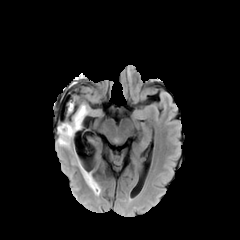
FLAIR MR.
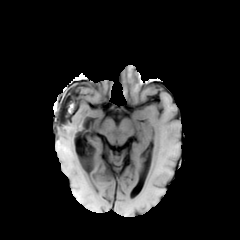
T1-weighted MR image of the same slice.
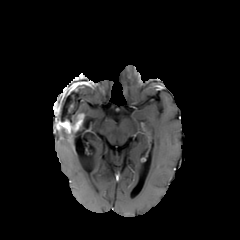
Same slice, post-contrast T1-weighted magnetic resonance.
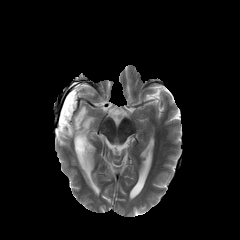
Same slice, T2-weighted magnetic resonance.
Brain.
Enhancing tumor: x1=57 y1=114 x2=83 y2=132.
Non-enhancing tumor core: x1=62 y1=100 x2=77 y2=124.
Edema: x1=57 y1=130 x2=75 y2=147, x1=67 y1=95 x2=89 y2=118, x1=78 y1=159 x2=100 y2=194.